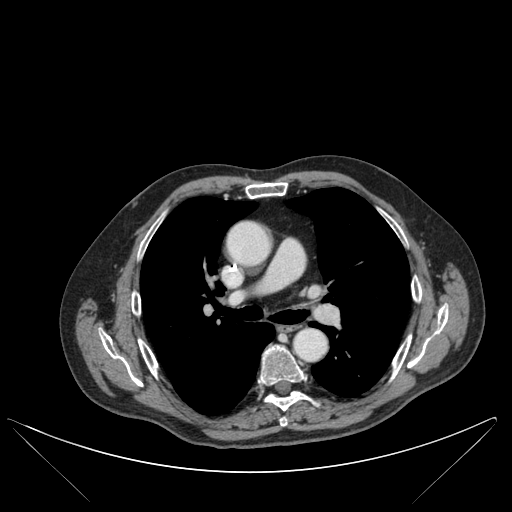 CT slice; Thorax
Lung: bounding box left=269, top=310, right=307, bottom=323; left=140, top=197, right=274, bottom=415; left=286, top=187, right=409, bottom=397.
Bone: bounding box left=411, top=276, right=421, bottom=301; left=384, top=212, right=402, bottom=235; left=265, top=391, right=312, bottom=410; left=138, top=339, right=157, bottom=377; left=131, top=292, right=140, bottom=314; left=245, top=182, right=287, bottom=198; left=407, top=306, right=448, bottom=367; left=100, top=332, right=142, bottom=386; left=138, top=220, right=158, bottom=256; left=391, top=335, right=411, bottom=378; left=280, top=417, right=286, bottom=425; left=259, top=346, right=305, bottom=384.